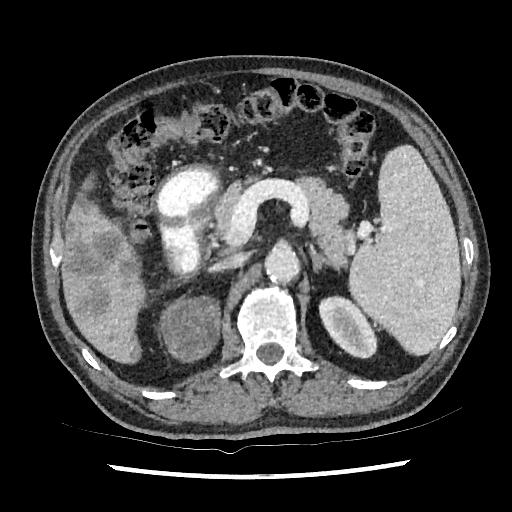 Computed tomography. Liver. Image size 512x512.
Kidney: bounding box bbox=[319, 297, 376, 357].
Liver: bounding box bbox=[81, 190, 89, 202]; bbox=[62, 237, 144, 362]; bbox=[66, 204, 122, 245].
Liver lesion: bounding box bbox=[120, 281, 132, 289]; bbox=[121, 256, 137, 277]; bbox=[66, 219, 75, 236]; bbox=[107, 334, 115, 342]; bbox=[63, 228, 123, 316]; bbox=[75, 194, 96, 215].